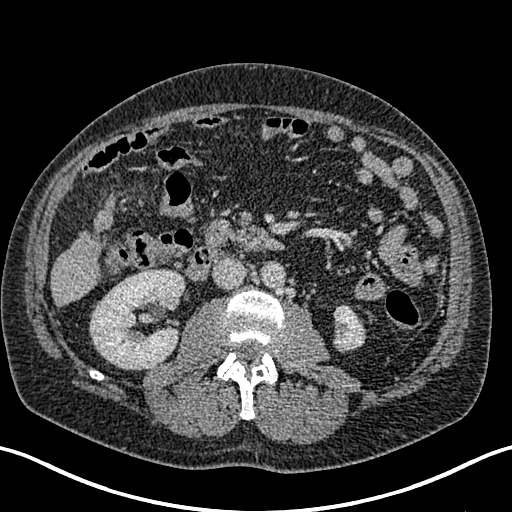 CT
2 liver regions are located at [51,231,101,307], [92,195,117,227]. 2 kidney regions appear at [334,306,363,349], [90,270,183,368]. The hepatic lesion is located at [89,221,107,259].